Slice 81 of 155 | Head
FLAIR MR image.
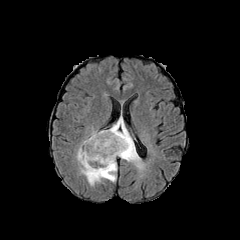
T1-weighted magnetic resonance.
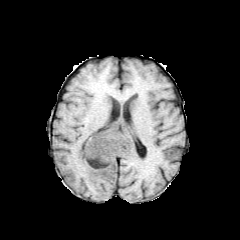
Post-contrast T1-weighted magnetic resonance.
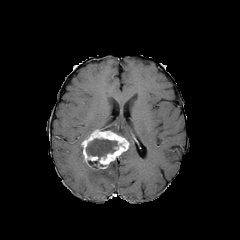
T2-weighted MR image.
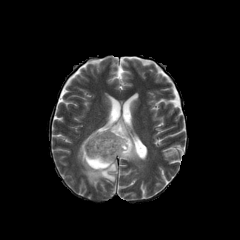
Findings:
* non-enhancing tumor core: [86, 139, 116, 156], [88, 160, 98, 168]
* enhancing tumor: [81, 129, 130, 168]
* edema: [105, 113, 145, 171], [76, 145, 117, 186]